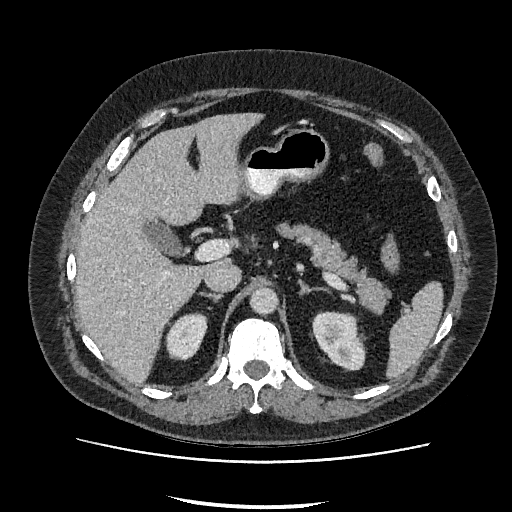 CT scan slice
Kidney: bbox=[168, 315, 205, 358]; bbox=[313, 313, 363, 369].
Liver: bbox=[76, 114, 261, 383].